Brain, 240x240
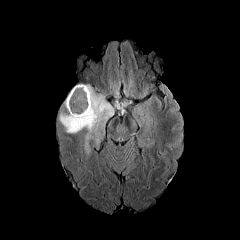
FLAIR MRI.
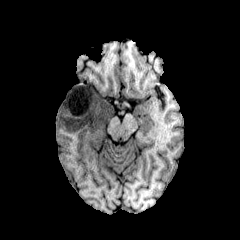
T1-weighted MR.
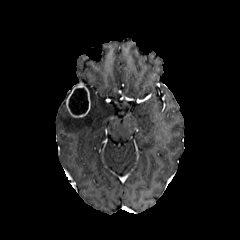
Same slice, post-contrast T1-weighted MRI.
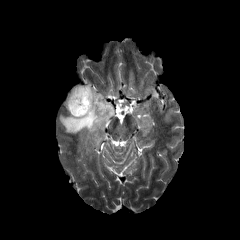
T2-weighted MRI.
The enhancing tumor is bounded by 66,86,90,118. The edema lies within 58,85,113,155. The non-enhancing tumor core is at 68,88,88,115.